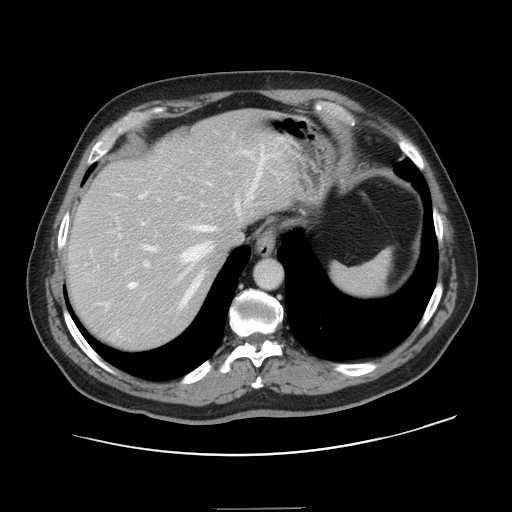 CT image. Liver. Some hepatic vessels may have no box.
Annotated regions:
* hepatic vessel: [260,150,265,164], [129,282,135,287], [183,242,211,266], [246,167,260,200], [144,261,148,266], [236,201,240,215], [207,183,211,184], [139,192,147,197], [119,227,120,228], [183,272,202,302], [145,246,155,250], [141,222,144,224], [195,226,215,231]